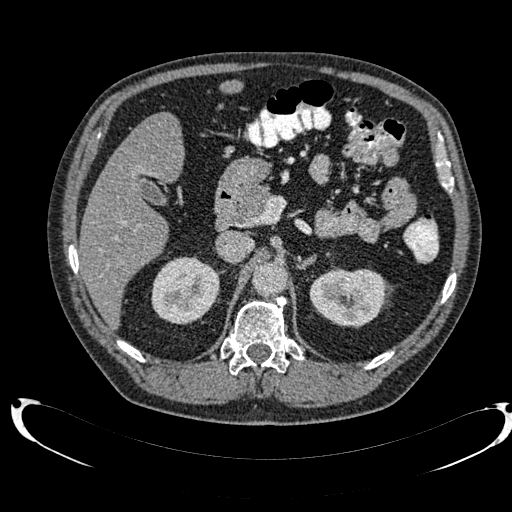

Abdomen, Computed tomography
kidney: x1=310 y1=269 x2=387 y2=326, x1=151 y1=257 x2=219 y2=323 | focal liver lesion: x1=151 y1=114 x2=179 y2=137 | liver: x1=220 y1=81 x2=243 y2=93, x1=80 y1=114 x2=184 y2=328